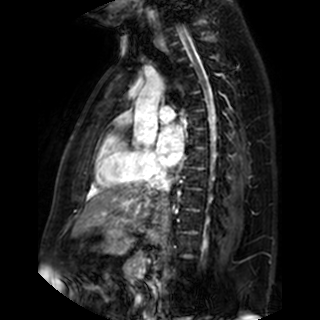
MRI. 320x320 px.

The left atrium is bounded by x1=157, y1=125, x2=183, y2=166.